Slice 89/168 | CT 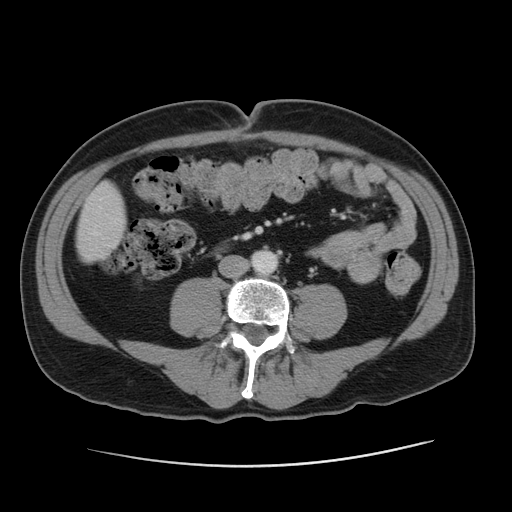

liver:
  - {"x1": 76, "y1": 184, "x2": 126, "y2": 259}